FLAIR MR image.
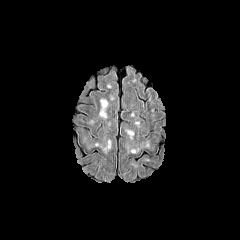
T1-weighted MR.
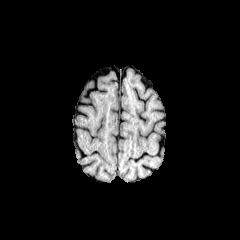
Post-contrast T1-weighted MRI.
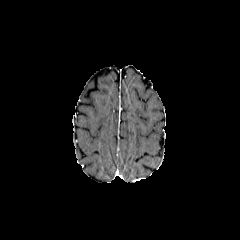
T2-weighted MR image.
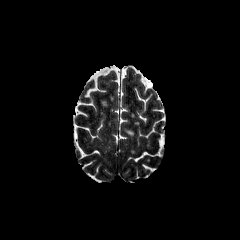
Annotated regions:
• edema: x1=98, y1=101, x2=106, y2=118